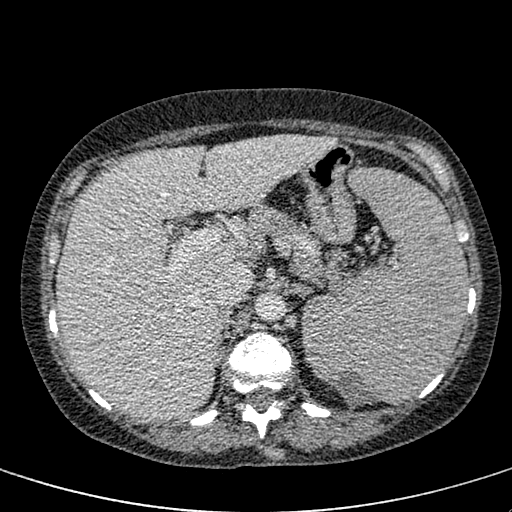

Abdomen, 512x512 px, CT slice
<segmentation>
  <liver>[x1=58, y1=136, x2=335, y2=419]</liver>
</segmentation>